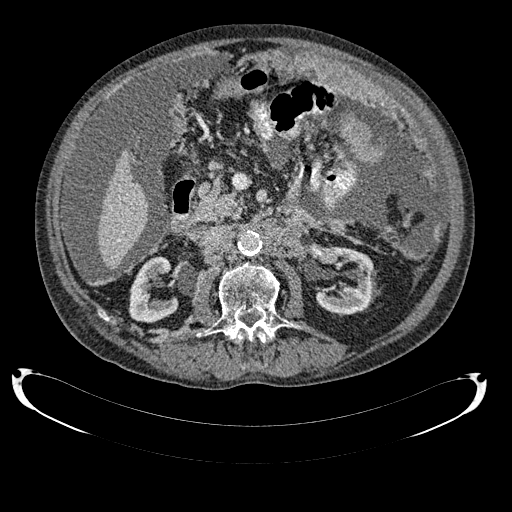

Image size 512x512 | CT image
The liver appears at <box>98,150,147,268</box>. 2 kidney regions appear at <box>315,247,372,314</box>, <box>129,257,177,322</box>.